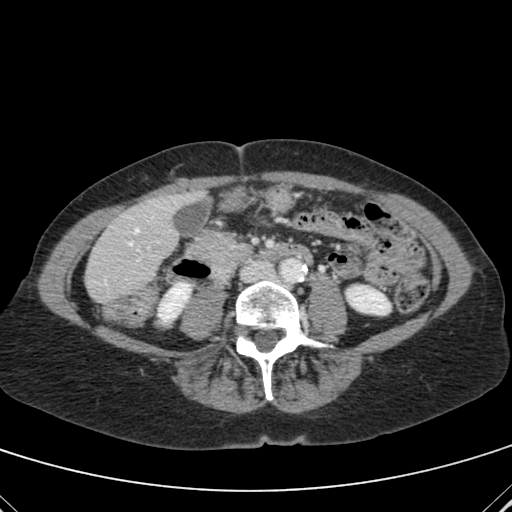

CT, 512x512

Liver: (x1=85, y1=191, x2=198, y2=303).
Kidney: (x1=158, y1=283, x2=190, y2=322), (x1=347, y1=285, x2=390, y2=314).